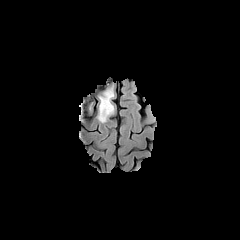
FLAIR magnetic resonance.
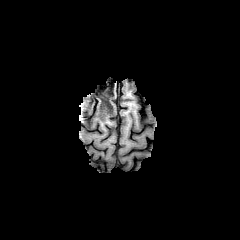
Same slice, T1-weighted MR.
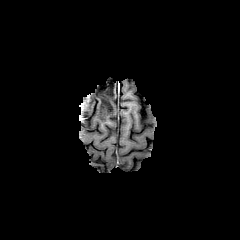
Post-contrast T1-weighted magnetic resonance.
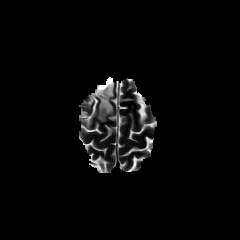
T2-weighted MR image.
240x240 px. Brain.
The edema is located at (x1=95, y1=87, x2=115, y2=121). The non-enhancing tumor core is bounded by (x1=98, y1=84, x2=113, y2=107).